Field of view 500 mm wide, 5.00 mm slice spacing | Slice 25/47 | CT image
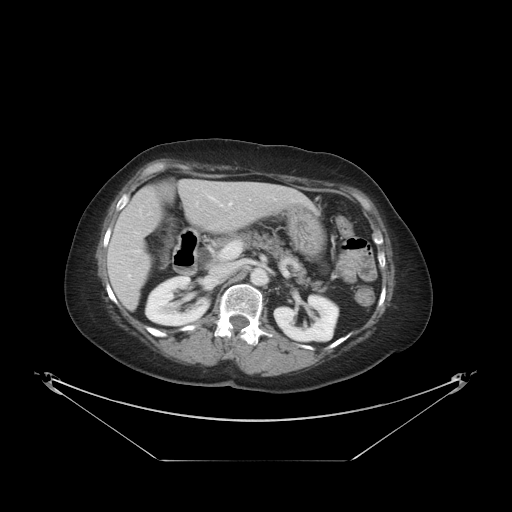
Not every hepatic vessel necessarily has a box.
<segmentation>
  <hepatic_vessel>bbox(230, 203, 231, 205); bbox(137, 250, 141, 251); bbox(210, 197, 216, 201); bbox(220, 241, 236, 259)</hepatic_vessel>
</segmentation>